512x512; Slice index 427; CT image
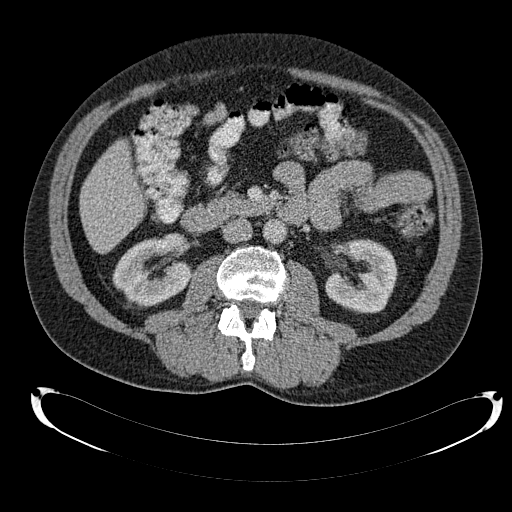

liver: region(81, 142, 143, 252) | kidney: region(326, 240, 396, 312); region(113, 234, 191, 305)